FLAIR MRI.
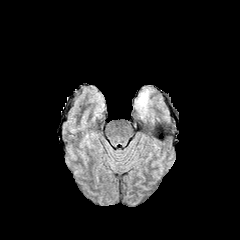
T1-weighted magnetic resonance.
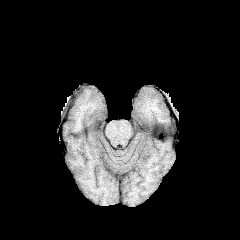
Post-contrast T1-weighted MR.
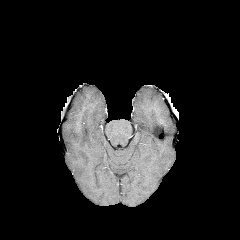
T2-weighted magnetic resonance.
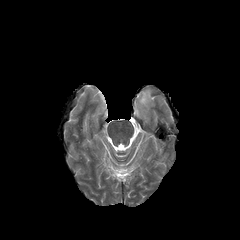
240x240
Edema at {"x1": 138, "y1": 95, "x2": 148, "y2": 110}.